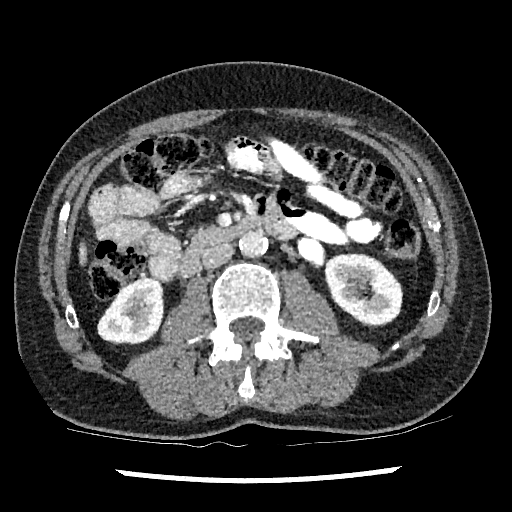
CT slice
2 kidney regions appear at [x1=326, y1=255, x2=401, y2=323], [x1=98, y1=279, x2=162, y2=342]. The liver is bounded by [x1=79, y1=246, x2=86, y2=263].